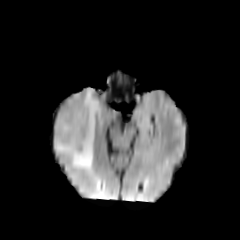
FLAIR magnetic resonance.
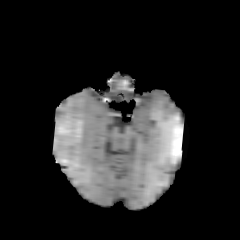
T1-weighted magnetic resonance.
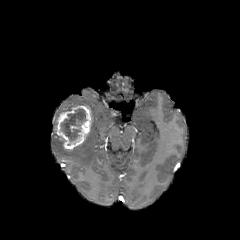
Post-contrast T1-weighted magnetic resonance.
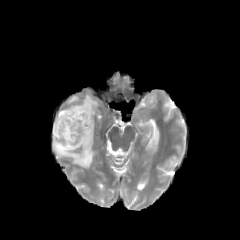
T2-weighted MR of the same slice.
Brain, 240x240 px
<segmentation>
  <non-enhancing_tumor_core>60,108,86,141</non-enhancing_tumor_core>
  <edema>53,89,101,169</edema>
  <enhancing_tumor>55,105,92,149</enhancing_tumor>
</segmentation>